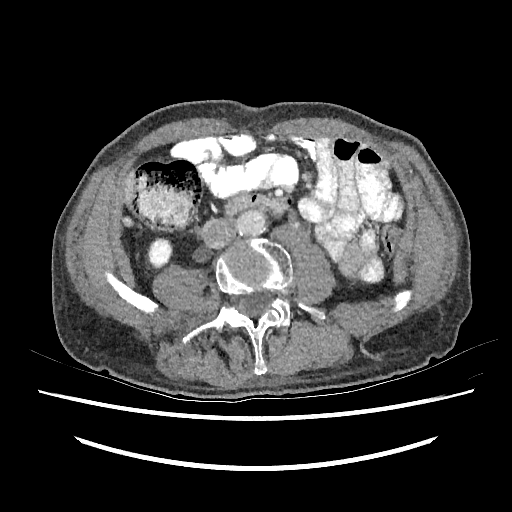

Liver; CT scan slice; 512x512 px
{"kidney": ["<box>149,240,170,265</box>"], "liver": ["<box>125,171,133,199</box>"]}